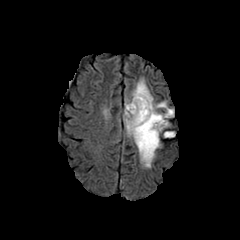
FLAIR MR.
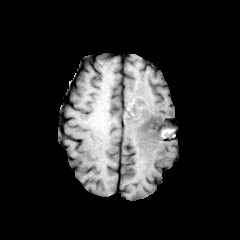
T1-weighted magnetic resonance.
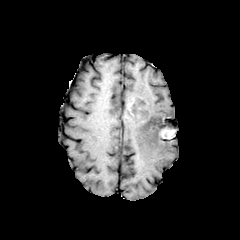
Post-contrast T1-weighted MR image of the same slice.
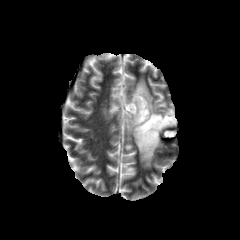
Same slice, T2-weighted magnetic resonance.
2 non-enhancing tumor core regions are located at [124, 101, 133, 121], [136, 112, 170, 131]. The edema is bounded by [123, 79, 175, 166].